Slice 66 of 155; Brain
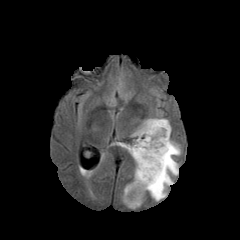
FLAIR MR.
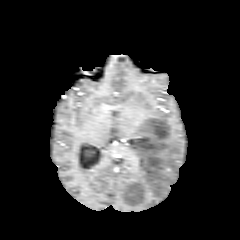
T1-weighted magnetic resonance.
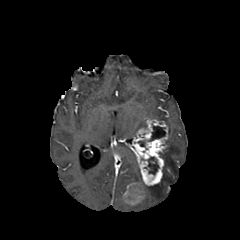
Post-contrast T1-weighted MR.
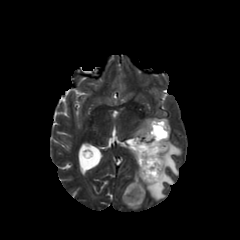
Same slice, T2-weighted MR.
enhancing_tumor:
  - {"x1": 122, "y1": 119, "x2": 169, "y2": 207}
non-enhancing_tumor_core:
  - {"x1": 148, "y1": 161, "x2": 158, "y2": 174}
  - {"x1": 150, "y1": 126, "x2": 165, "y2": 140}
edema:
  - {"x1": 116, "y1": 142, "x2": 140, "y2": 181}
  - {"x1": 156, "y1": 118, "x2": 170, "y2": 133}
  - {"x1": 145, "y1": 138, "x2": 181, "y2": 201}